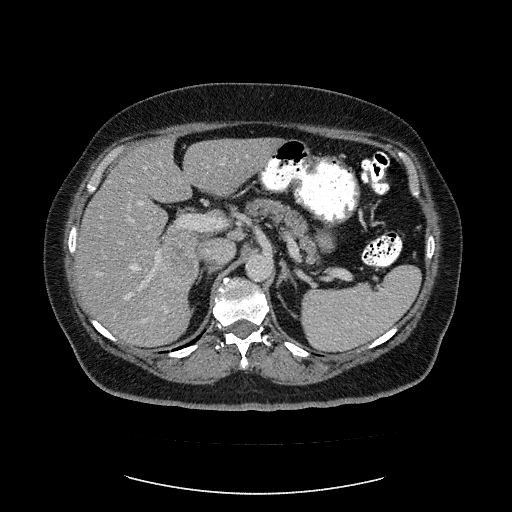

CT scan slice | 512x512 px
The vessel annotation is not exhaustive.
Liver tumor — (164, 239, 201, 281).
Hepatic vessel — (224, 157, 226, 159), (164, 306, 167, 311), (125, 294, 130, 299), (130, 180, 133, 180), (139, 201, 142, 204), (129, 217, 133, 221), (156, 251, 161, 264), (159, 161, 161, 164), (143, 319, 146, 322), (131, 264, 139, 270), (144, 166, 146, 169), (98, 273, 101, 275), (137, 268, 155, 290), (129, 205, 129, 210).